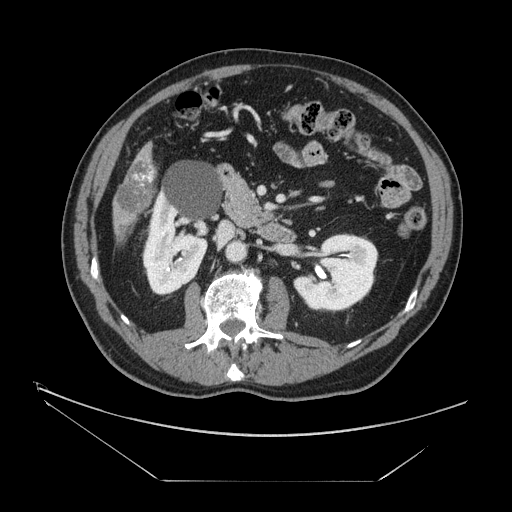
CT scan slice, Abdomen
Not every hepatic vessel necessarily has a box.
liver_tumor:
  - (117,163,153,213)